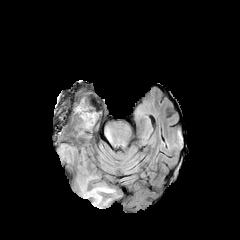
FLAIR magnetic resonance.
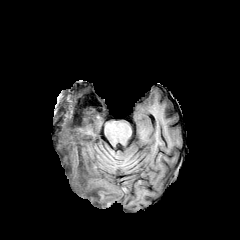
Same slice, T1-weighted magnetic resonance.
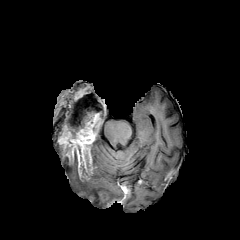
Post-contrast T1-weighted MRI.
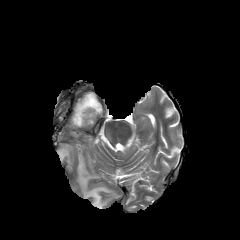
T2-weighted MR of the same slice.
Head
6 non-enhancing tumor core regions are located at [76, 102, 89, 128], [58, 125, 88, 151], [84, 115, 100, 145], [69, 150, 77, 165], [80, 163, 92, 175], [58, 142, 68, 159]. 2 edema regions are located at [82, 104, 97, 121], [75, 163, 120, 208]. 3 enhancing tumor regions are bounded by [76, 130, 92, 143], [58, 136, 89, 181], [85, 113, 99, 129].